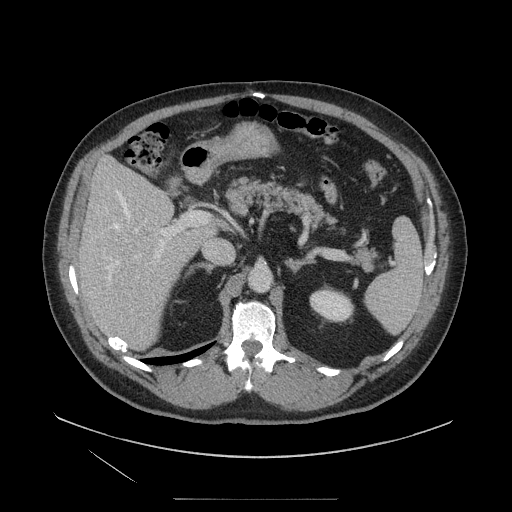

CT scan slice

The pancreas lies within <box>221,175,378,270</box>.